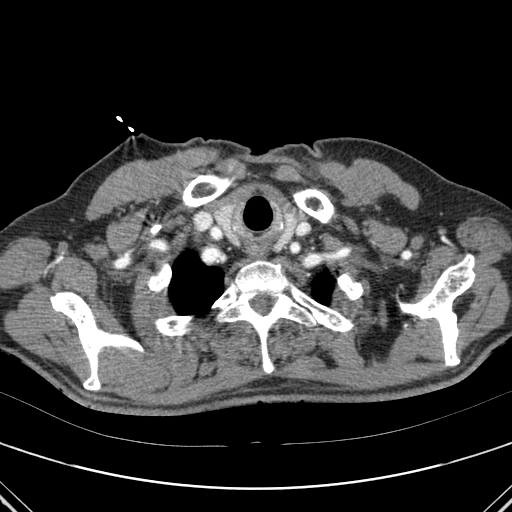
CT scan slice

lung: 312,271,333,304; 169,250,223,315 | bone: 400,254,474,365; 150,225,161,234; 182,174,233,207; 155,316,191,335; 338,273,362,299; 50,292,143,390; 148,263,171,291; 402,251,410,258; 212,261,353,373; 293,189,334,222